Field of view 240x240 mm; Slice index 94; Image size 240x240
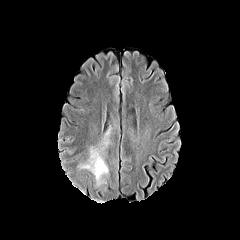
FLAIR MRI.
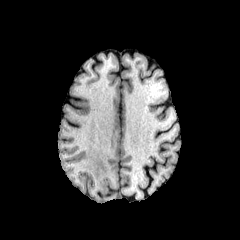
T1-weighted MRI.
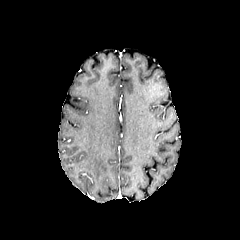
Post-contrast T1-weighted MR.
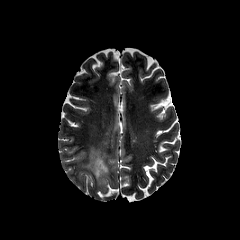
T2-weighted MR image.
The edema is bounded by region(80, 148, 107, 184).